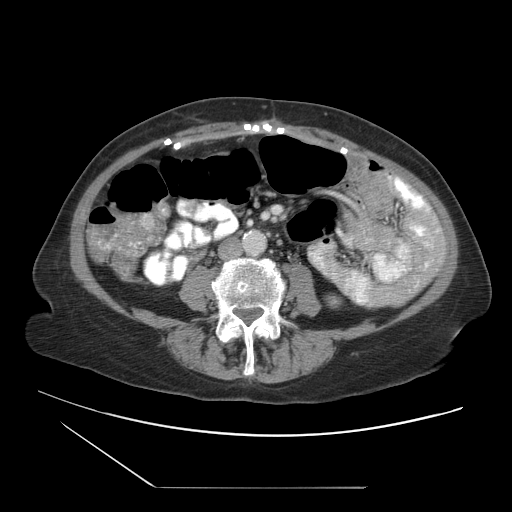
512x512 px | Computed tomography
2 colon tumor regions are located at (x1=157, y1=203, x2=169, y2=217), (x1=139, y1=213, x2=153, y2=229).